Hippocampus; MRI slice; Slice 16/30 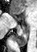 Posterior hippocampus: bounding box <box>13,33,27,46</box>.
Anterior hippocampus: bounding box <box>14,15,19,19</box>.